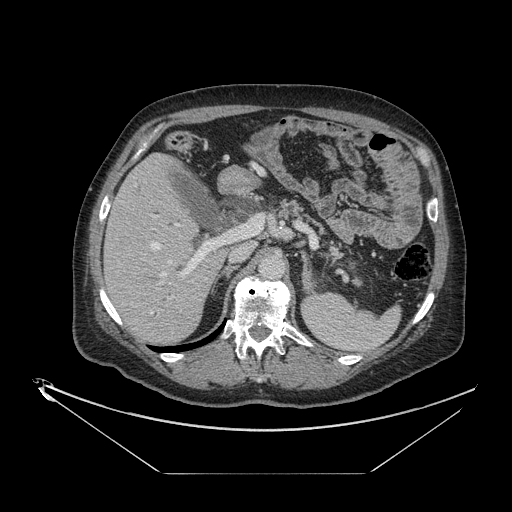
CT slice
2 pancreas regions appear at x1=326, y1=241, x2=363, y2=286; x1=278, y1=198, x2=322, y2=230.